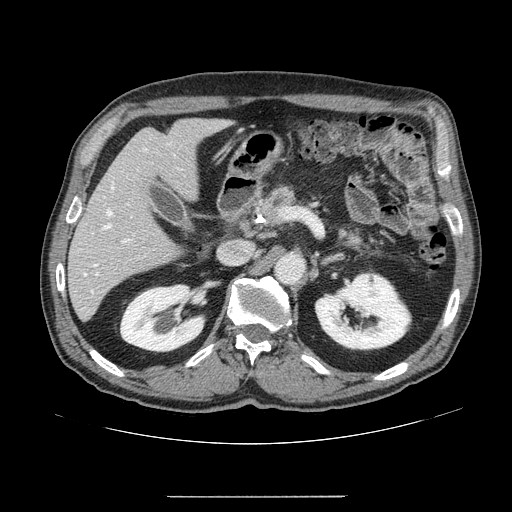 Abdomen, CT
2 pancreas regions are bounded by 251 183 300 225, 331 222 385 254.